FLAIR magnetic resonance.
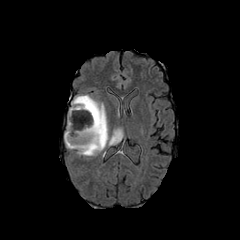
T1-weighted MR.
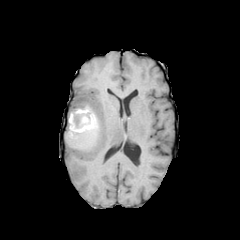
Post-contrast T1-weighted MR.
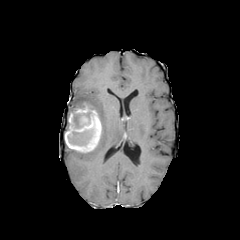
T2-weighted magnetic resonance.
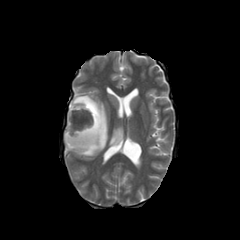
Brain.
<segmentation>
  <edema>bbox(68, 94, 123, 156)</edema>
  <enhancing_tumor>bbox(64, 103, 101, 152)</enhancing_tumor>
  <non-enhancing_tumor_core>bbox(68, 129, 92, 144); bbox(72, 102, 86, 110); bbox(73, 103, 95, 127)</non-enhancing_tumor_core>
</segmentation>